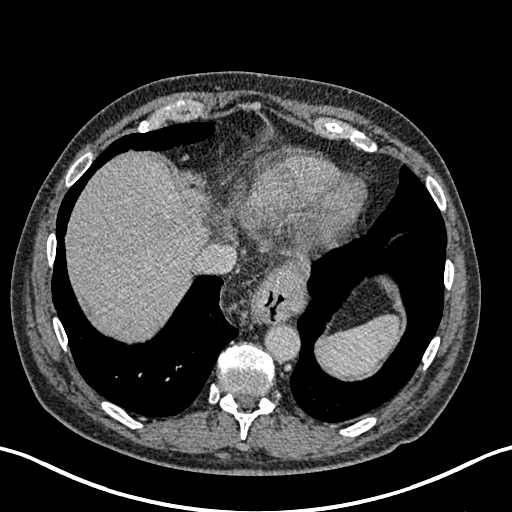 CT
liver_lesion:
  - region(178, 191, 208, 231)
liver:
  - region(67, 151, 208, 339)
  - region(193, 189, 210, 210)